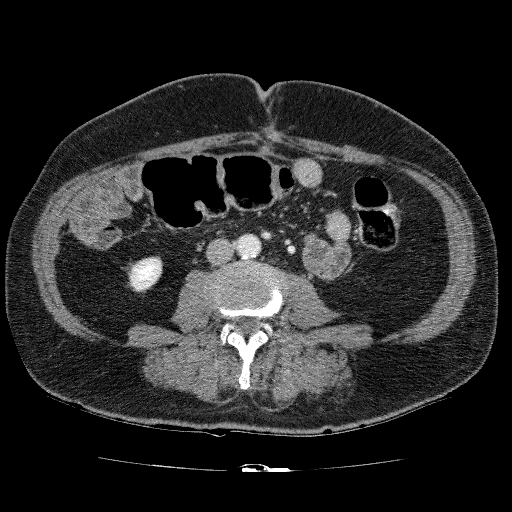

CT slice | Abdomen | 512x512 px

<segmentation>
  <kidney>x1=129, y1=257, x2=161, y2=291</kidney>
</segmentation>